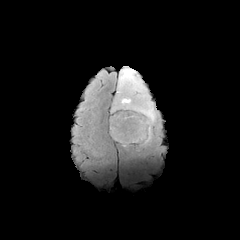
FLAIR MR image.
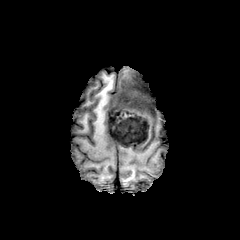
T1-weighted MR.
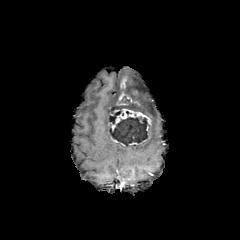
Post-contrast T1-weighted MR.
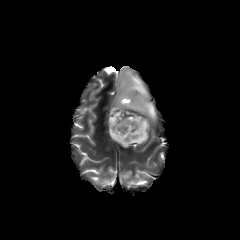
T2-weighted magnetic resonance.
Brain
Enhancing tumor: bounding box (111, 109, 151, 130).
Edema: bounding box (117, 66, 156, 123).
Non-enhancing tumor core: bounding box (109, 79, 139, 124), (109, 116, 149, 146).